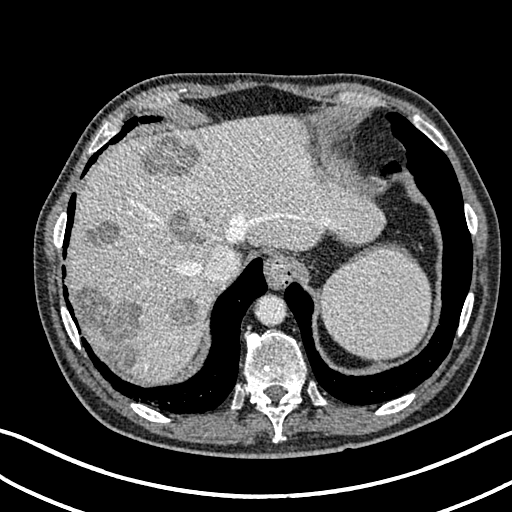

Abdomen. 512x512. CT.
- hepatic lesion: bbox(168, 209, 206, 245); bbox(139, 135, 199, 178); bbox(83, 221, 119, 248); bbox(167, 298, 196, 326); bbox(75, 288, 142, 367)
- liver: bbox(68, 115, 383, 376)